FLAIR magnetic resonance.
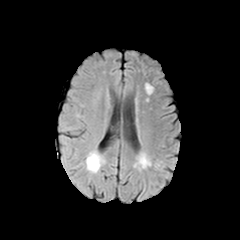
T1-weighted MR image.
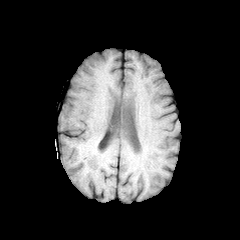
Post-contrast T1-weighted MR.
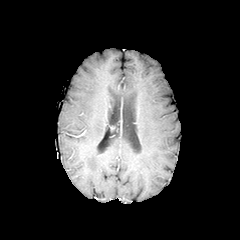
T2-weighted MR image.
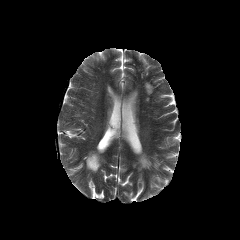
The edema lies within left=86, top=154, right=99, bottom=171.